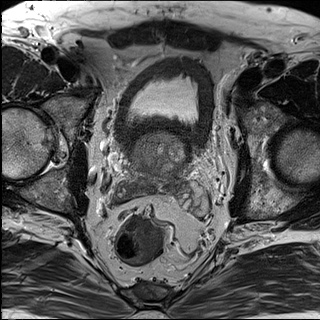
T2-weighted MR image.
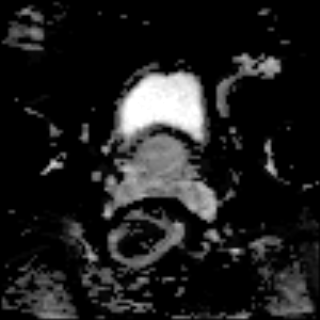
ADC MRI.
320x320 px.
Segmented structures:
- prostate transition zone: [133,131,187,184]